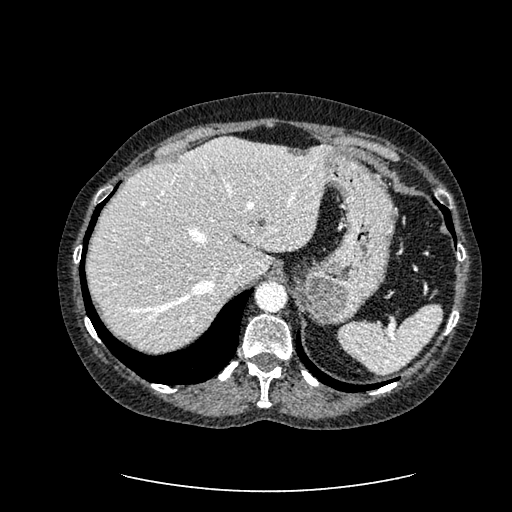

Computed tomography. Liver.
Segmented structures:
• focal liver lesion: bbox=[285, 147, 310, 156]
• liver: bbox=[87, 137, 329, 349]